Field of view 365x365 mm. Slice index 265. Liver. CT image. 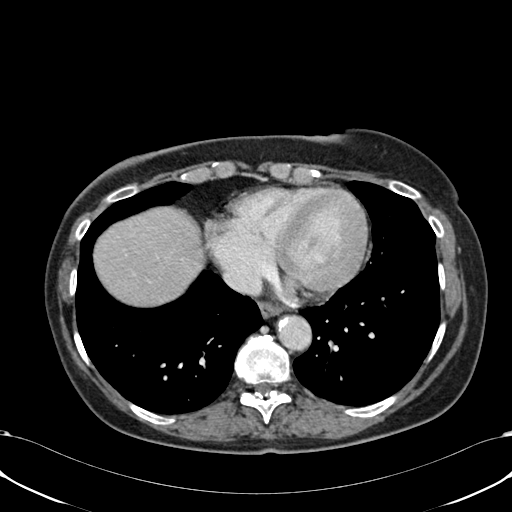 liver: {"x1": 94, "y1": 207, "x2": 202, "y2": 304}